CT slice
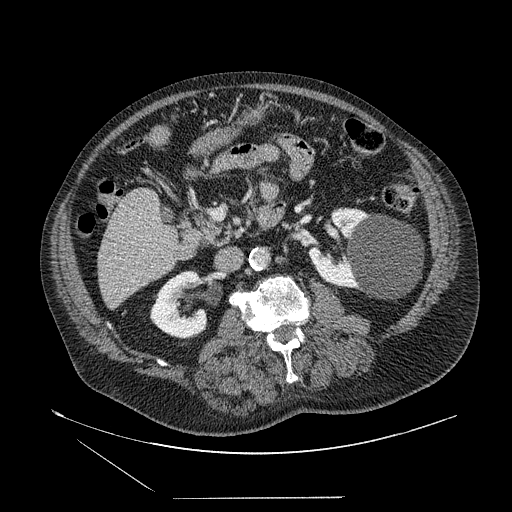

Pancreas: bounding box 194, 211, 237, 247.